Slice 210 of 410. Field of view 365x365 mm. 512x512. CT scan slice.
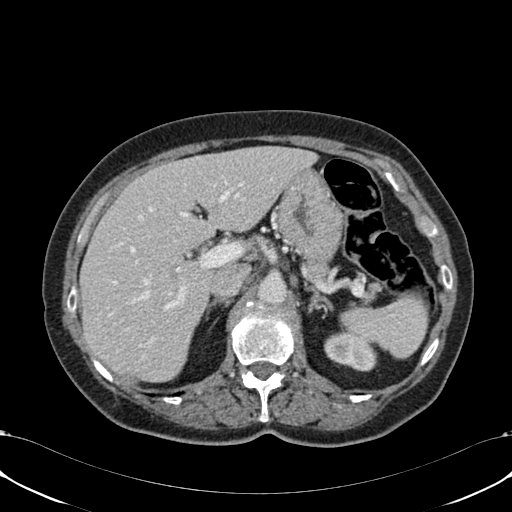

kidney:
  - (x1=325, y1=327, x2=375, y2=370)
liver:
  - (x1=80, y1=145, x2=316, y2=382)